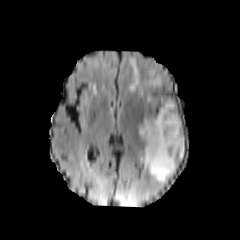
FLAIR MR image.
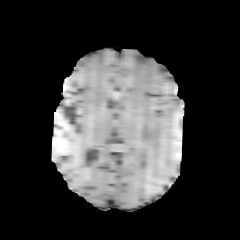
T1-weighted MR.
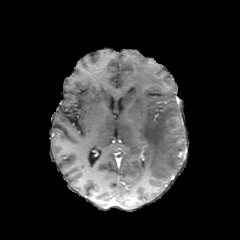
Post-contrast T1-weighted magnetic resonance.
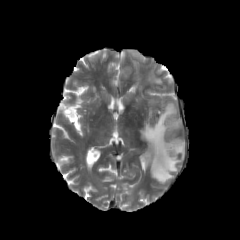
Same slice, T2-weighted MR image.
Image size 240x240; Brain
<segmentation>
  <edema>147,75,162,86; 129,59,142,91; 138,101,184,182</edema>
</segmentation>